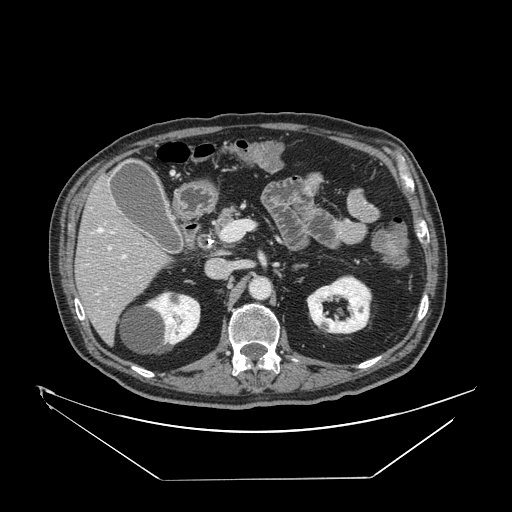 CT slice
Pancreas — rect(209, 205, 244, 242).